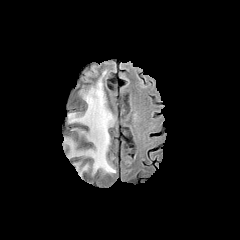
FLAIR magnetic resonance.
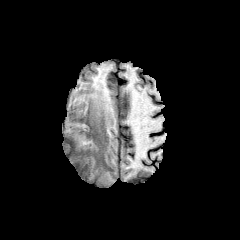
T1-weighted magnetic resonance.
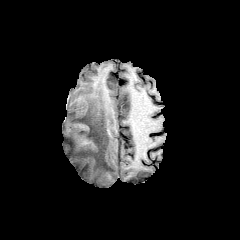
Same slice, post-contrast T1-weighted MR.
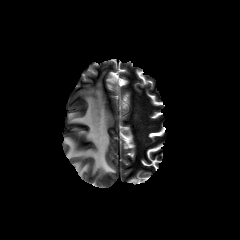
Same slice, T2-weighted MR.
Brain. Image size 240x240.
Segmented structures:
• edema: {"x1": 65, "y1": 80, "x2": 115, "y2": 175}